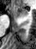 MRI; Medial temporal lobe

Anterior hippocampus: [x1=14, y1=6, x2=27, y2=16].